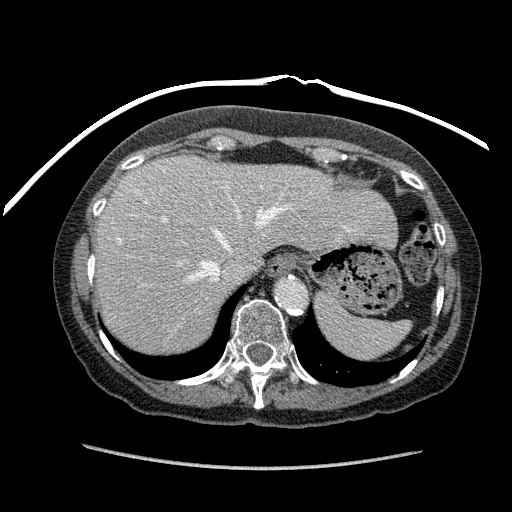 512x512, Liver, CT
Annotated regions:
• liver: 94, 156, 395, 353